Slice 85/155, Field of view 240 mm wide, 1.00 mm slice spacing
FLAIR magnetic resonance.
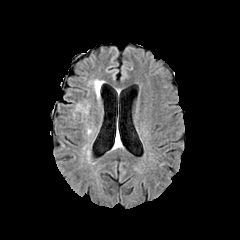
T1-weighted MR image.
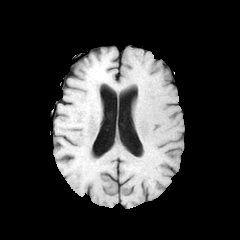
Post-contrast T1-weighted MR image.
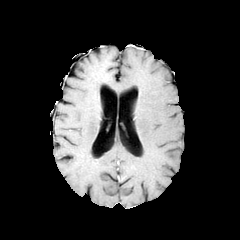
T2-weighted MR.
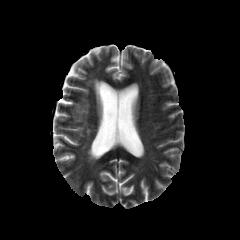
Edema: {"x1": 92, "y1": 79, "x2": 102, "y2": 100}, {"x1": 76, "y1": 104, "x2": 89, "y2": 114}.